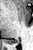
Magnetic resonance
The posterior hippocampus is at 9,39,19,43.